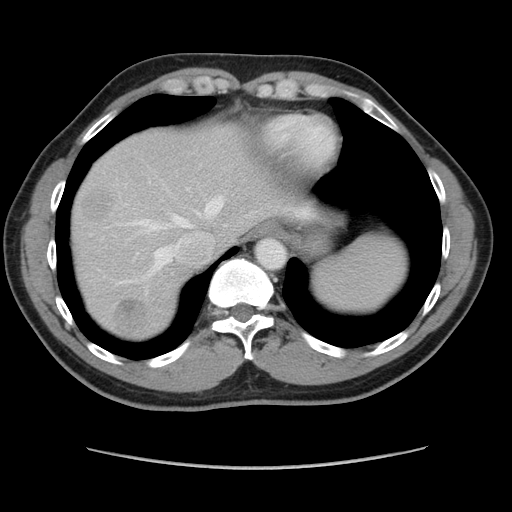
CT slice
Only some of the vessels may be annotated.
6 hepatic vessel regions are bounded by box=[137, 252, 138, 254]; box=[195, 196, 223, 218]; box=[186, 188, 189, 190]; box=[146, 289, 147, 293]; box=[116, 280, 138, 284]; box=[118, 215, 214, 279]. 2 liver tumor regions are bounded by box=[116, 299, 149, 329]; box=[82, 191, 111, 221].